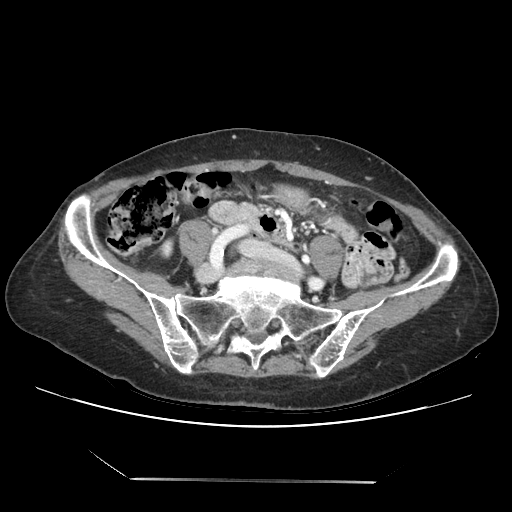
CT slice, Abdomen
The pancreas is bounded by (208, 200, 260, 227).